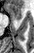

Magnetic resonance
Anterior hippocampus: x1=8, y1=5, x2=22, y2=19.